MR 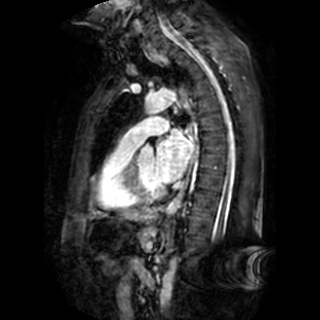

The left atrium appears at rect(155, 129, 193, 182).